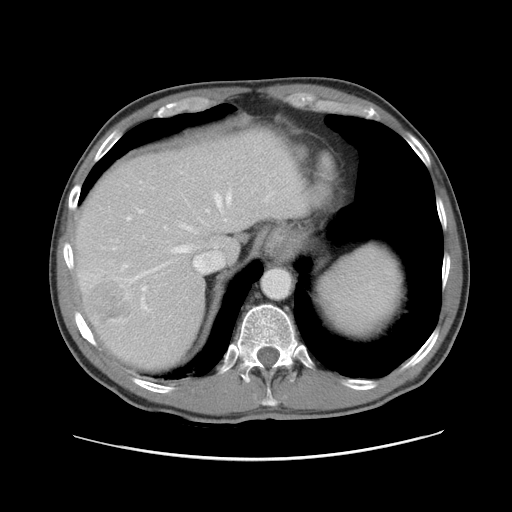
CT scan slice; Liver
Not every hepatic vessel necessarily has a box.
hepatic vessel: (165,227,167,228), (180,223,198,233), (127,217,130,219), (172,244,199,252), (126,262,169,283), (137,209,143,212), (142,286,146,289), (206,209,209,211), (193,242,224,268), (214,192,231,209), (113,247,115,249), (141,296,149,310), (121,264,126,270), (265,194,270,201) | liver tumor: (88,281,132,324)